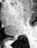

Magnetic resonance. Medial temporal lobe. Posterior hippocampus at 12 38 18 40.